Field of view 500 mm wide, 1.50 mm slice spacing. Abdomen. CT. Slice index 83.

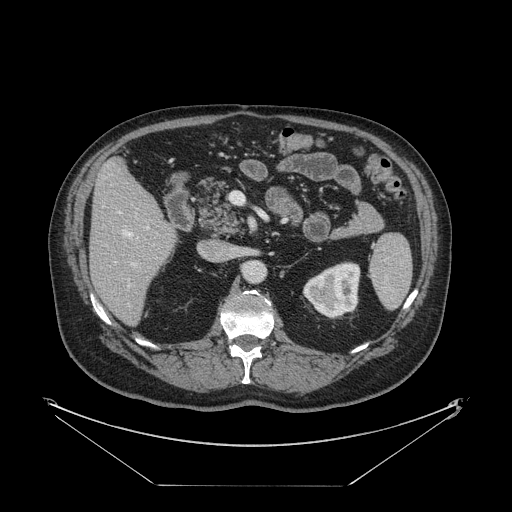

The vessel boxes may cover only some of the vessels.
Segmented structures:
• hepatic vessel: bbox=[145, 226, 148, 228]; bbox=[131, 263, 133, 264]; bbox=[117, 211, 119, 212]